Image width 240 mm, Slice index 81, 240x240
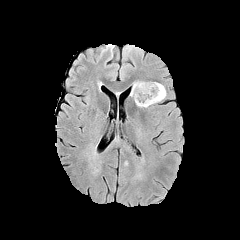
FLAIR magnetic resonance.
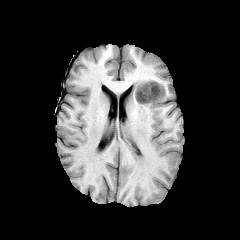
T1-weighted MR.
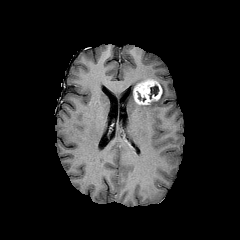
Same slice, post-contrast T1-weighted magnetic resonance.
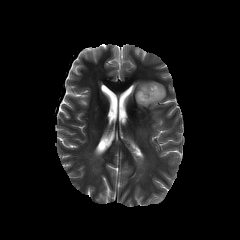
T2-weighted MR of the same slice.
Enhancing tumor: [x1=133, y1=79, x2=161, y2=104].
Edema: [x1=129, y1=80, x2=143, y2=96], [x1=136, y1=84, x2=166, y2=107].
Non-enhancing tumor core: [x1=136, y1=91, x2=146, y2=102], [x1=148, y1=84, x2=159, y2=99].